Head; 240x240 px; Slice 27 of 155
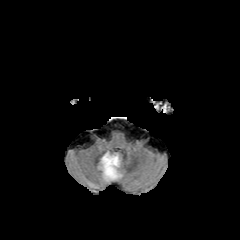
FLAIR magnetic resonance.
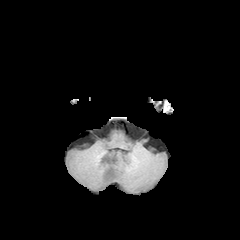
T1-weighted MR.
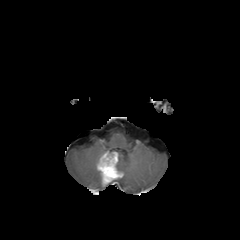
Same slice, post-contrast T1-weighted magnetic resonance.
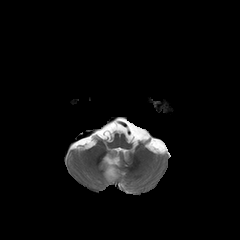
T2-weighted MRI.
The non-enhancing tumor core appears at left=98, top=152, right=117, bottom=169. The enhancing tumor lies within left=100, top=156, right=116, bottom=176.